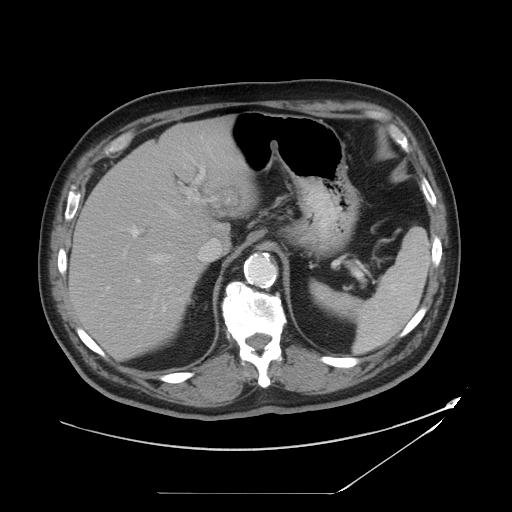 CT scan slice. Liver. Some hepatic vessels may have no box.
Segmented structures:
* liver tumor: x1=216 y1=186 x2=244 y2=212
* hepatic vessel (principal 15 of 18): x1=176 y1=298 x2=182 y2=300, x1=118 y1=225 x2=142 y2=237, x1=162 y1=296 x2=166 y2=313, x1=122 y1=245 x2=128 y2=258, x1=166 y1=268 x2=171 y2=269, x1=136 y1=279 x2=139 y2=282, x1=159 y1=204 x2=180 y2=217, x1=187 y1=155 x2=204 y2=184, x1=106 y1=286 x2=109 y2=289, x1=148 y1=254 x2=169 y2=263, x1=206 y1=189 x2=207 y2=191, x1=168 y1=243 x2=170 y2=245, x1=155 y1=288 x2=158 y2=293, x1=180 y1=184 x2=216 y2=204, x1=165 y1=286 x2=173 y2=291